Field of view 240x240 mm
FLAIR MR.
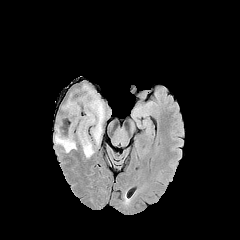
T1-weighted MR image.
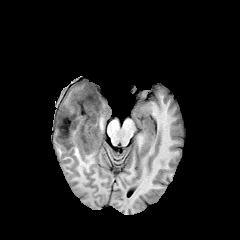
Post-contrast T1-weighted magnetic resonance.
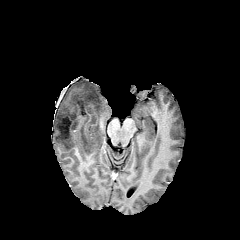
T2-weighted MR.
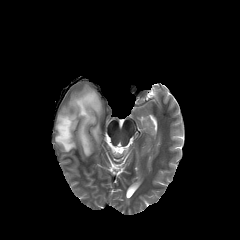
{
  "non-enhancing_tumor_core": [
    "l=56, t=88, r=99, b=144"
  ],
  "edema": [
    "l=54, t=90, r=105, b=158",
    "l=62, t=94, r=74, b=111",
    "l=74, t=88, r=84, b=96"
  ]
}